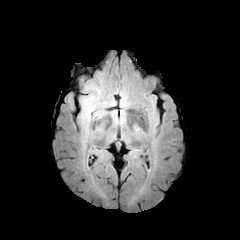
FLAIR magnetic resonance.
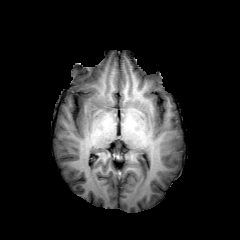
T1-weighted MRI.
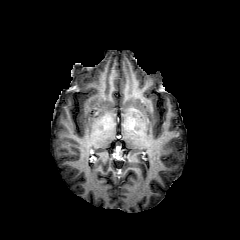
Same slice, post-contrast T1-weighted MRI.
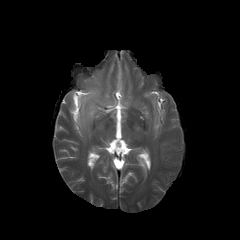
T2-weighted magnetic resonance of the same slice.
Edema = x1=119 y1=92 x2=131 y2=114, x1=79 y1=86 x2=104 y2=127.